240x240; Brain
FLAIR MR image.
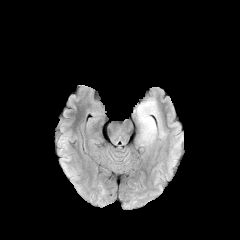
T1-weighted MR image.
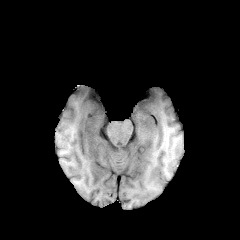
Post-contrast T1-weighted MR image.
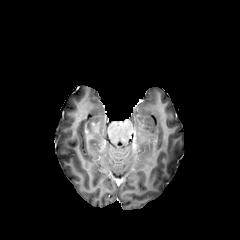
T2-weighted MR.
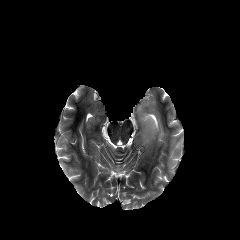
Edema: bounding box 136 98 164 145.